Image size 240x240 | Brain
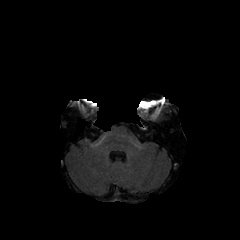
FLAIR MR.
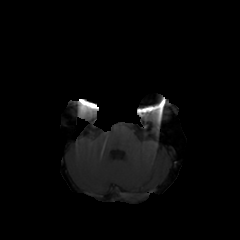
T1-weighted MR.
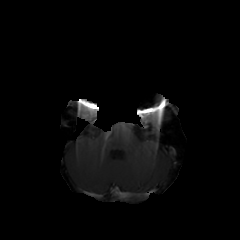
Post-contrast T1-weighted MR image.
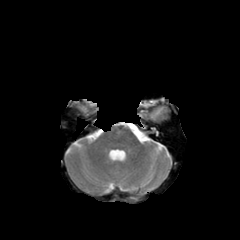
T2-weighted MR image.
{
  "non-enhancing_tumor_core": [
    "region(140, 101, 163, 114)"
  ]
}